Slice 76 of 143; Image size 512x512; CT scan slice

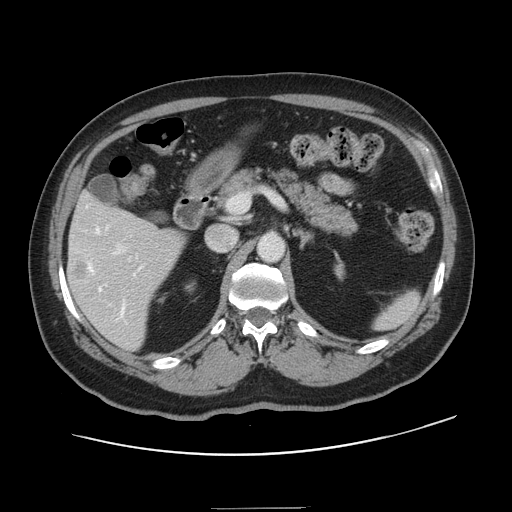

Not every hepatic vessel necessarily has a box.
Hepatic vessel: bbox=[120, 300, 124, 317]; bbox=[114, 246, 123, 254]; bbox=[86, 205, 87, 207]; bbox=[96, 228, 99, 233]; bbox=[88, 264, 93, 273]; bbox=[106, 226, 108, 228]; bbox=[98, 287, 101, 290]; bbox=[133, 273, 135, 275]; bbox=[138, 267, 140, 270].
Liver tumor: bbox=[75, 264, 86, 279].